CT; Abdomen; 512x512 px

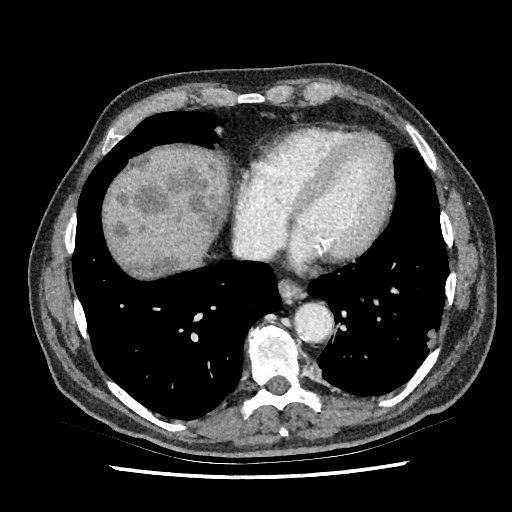

liver:
  - 106 147 226 270
liver_lesion:
  - 114 222 129 239
  - 126 154 150 171
  - 117 192 128 205
  - 125 257 180 276
  - 135 166 226 230
  - 173 209 182 224
  - 137 223 147 233
  - 207 163 217 173